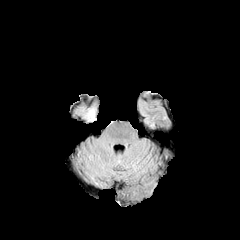
FLAIR MRI.
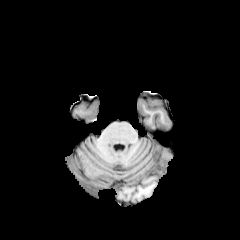
T1-weighted MRI.
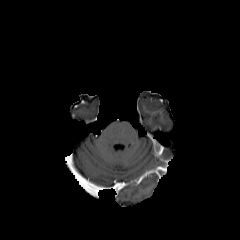
Post-contrast T1-weighted MR image of the same slice.
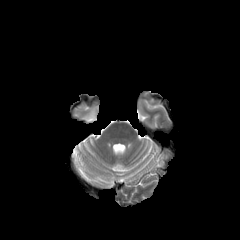
T2-weighted MRI.
<segmentation>
  <edema>(84,108,95,120)</edema>
</segmentation>